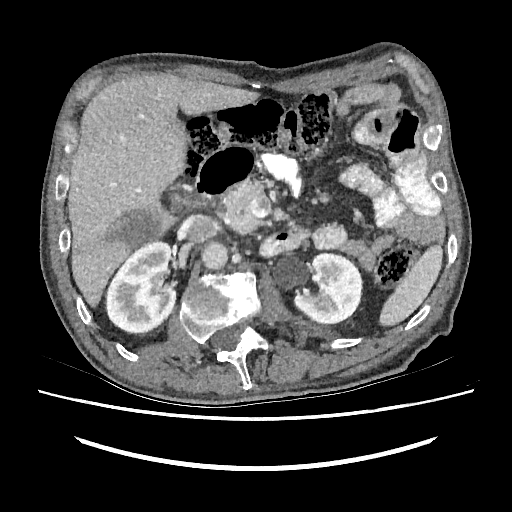

CT image; 512x512
2 kidney regions appear at 107:242:175:332, 295:254:361:323. The liver appears at 69:74:257:306. 2 hepatic lesion regions appear at 72:244:82:254, 106:208:161:252.